Head; Slice index 79; 240x240
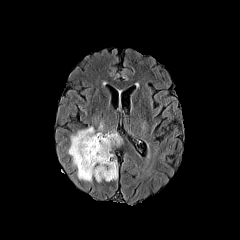
FLAIR MR.
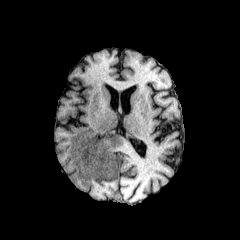
T1-weighted MR image.
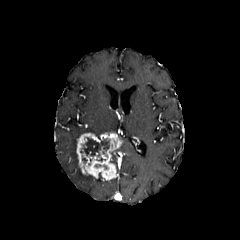
Post-contrast T1-weighted MR of the same slice.
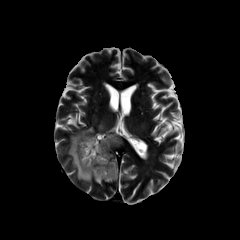
Same slice, T2-weighted MR.
The edema appears at bbox=[68, 127, 102, 183]. The non-enhancing tumor core is located at bbox=[80, 137, 110, 157]. The enhancing tumor lies within bbox=[76, 131, 122, 181].